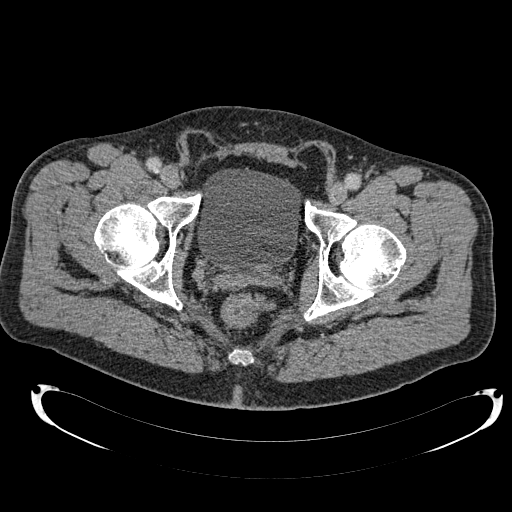
CT image
Urinary bladder: left=197, top=168, right=301, bottom=275.